FLAIR MR image.
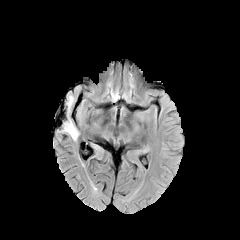
T1-weighted MRI.
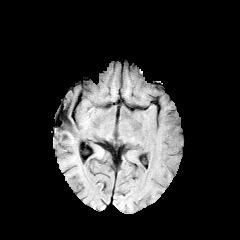
Post-contrast T1-weighted magnetic resonance.
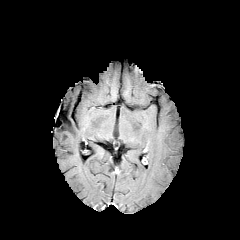
T2-weighted MR.
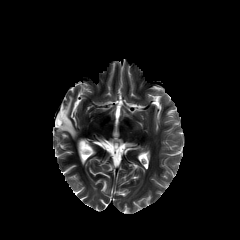
The non-enhancing tumor core lies within x1=63 y1=118 x2=71 y2=127. 2 edema regions appear at x1=60 y1=115 x2=79 y2=140, x1=66 y1=95 x2=74 y2=111.